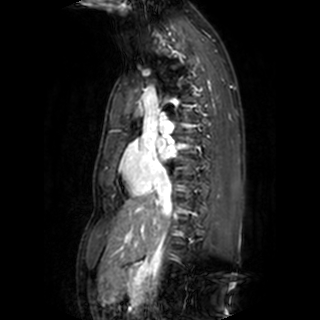 Magnetic resonance; Image size 320x320; Heart
left_atrium:
  - region(157, 138, 175, 158)